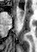 37x52 | Magnetic resonance | Hippocampus

The anterior hippocampus lies within box(19, 9, 23, 17).